Field of view 240x240 mm | Brain
FLAIR MRI.
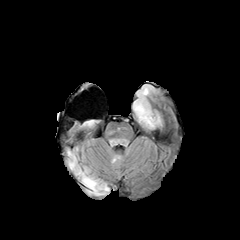
T1-weighted magnetic resonance.
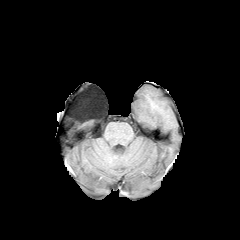
Post-contrast T1-weighted MR image.
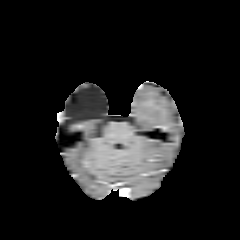
T2-weighted MR.
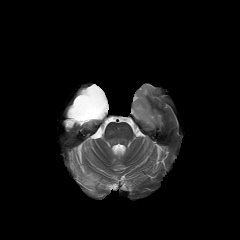
- edema: 68 151 106 194, 134 102 151 121